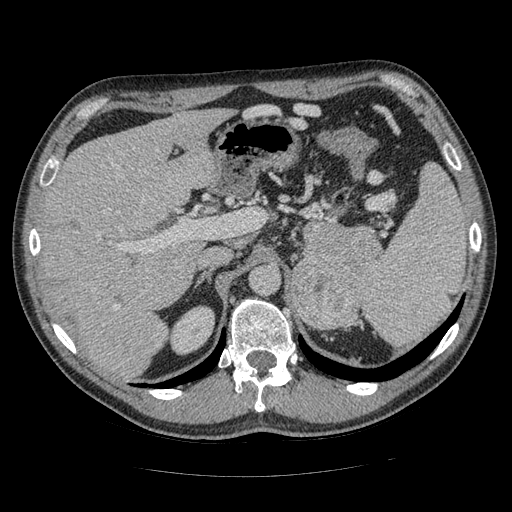 512x512. CT scan slice. Abdomen. The pancreas is located at <bbox>304, 221, 378, 281</bbox>. The pancreatic tumor appears at <bbox>291, 255, 361, 328</bbox>.